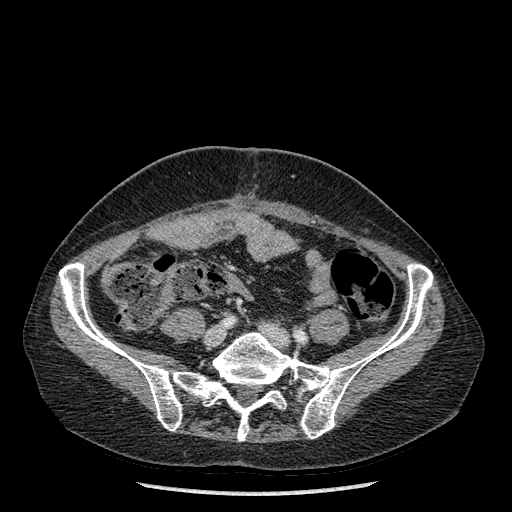

Computed tomography
Bone — (left=59, top=262, right=286, bottom=441), (left=213, top=263, right=433, bottom=438).